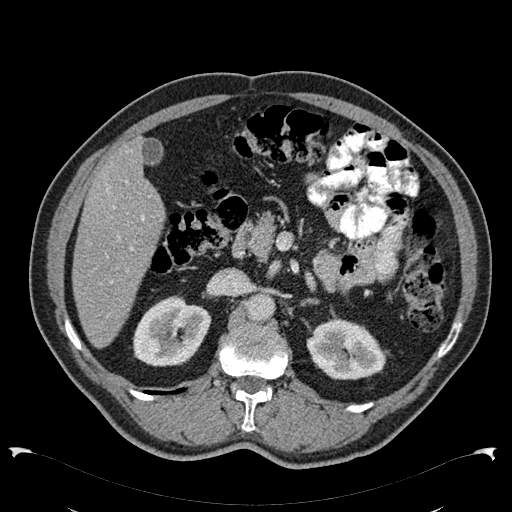

CT slice. Kidney: (x1=133, y1=296, x2=210, y2=366), (x1=307, y1=319, x2=385, y2=379).
Liver: (x1=72, y1=134, x2=164, y2=348).